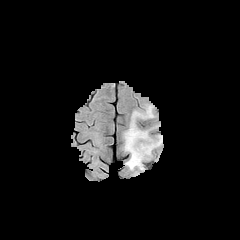
FLAIR MR image.
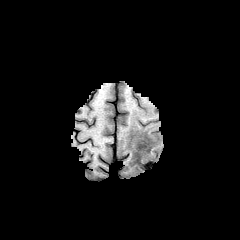
T1-weighted MRI.
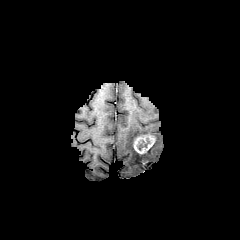
Post-contrast T1-weighted MR image of the same slice.
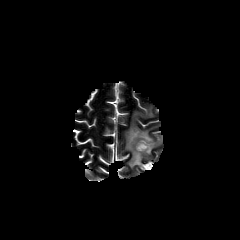
Same slice, T2-weighted magnetic resonance.
Brain
2 edema regions are bounded by 124,118,161,170; 141,108,152,117. The enhancing tumor is located at 134,135,154,153.